Medial temporal lobe, MR image, 36x40 px, Slice 19 of 43 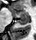 The posterior hippocampus is at bbox(15, 19, 28, 24). The anterior hippocampus lies within bbox(10, 10, 28, 18).